Slice index 12 | Magnetic resonance

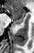 Anterior hippocampus: bounding box rect(7, 5, 25, 20).
Posterior hippocampus: bounding box rect(13, 20, 22, 24).